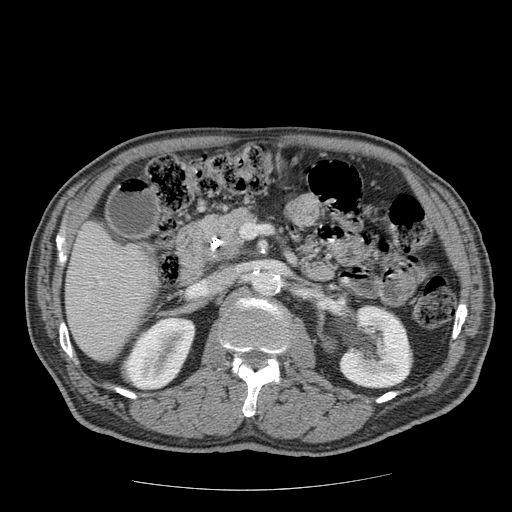

Computed tomography | Image size 512x512
pancreatic tumor: box=[188, 217, 241, 263] | pancreas: box=[205, 205, 260, 266]